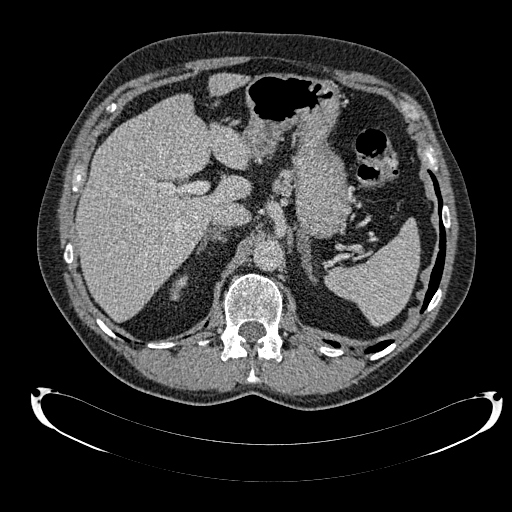 512x512 px; CT scan slice

{"liver": ["rect(78, 96, 249, 320)", "rect(209, 74, 247, 94)"], "kidney": ["rect(177, 277, 186, 286)"]}